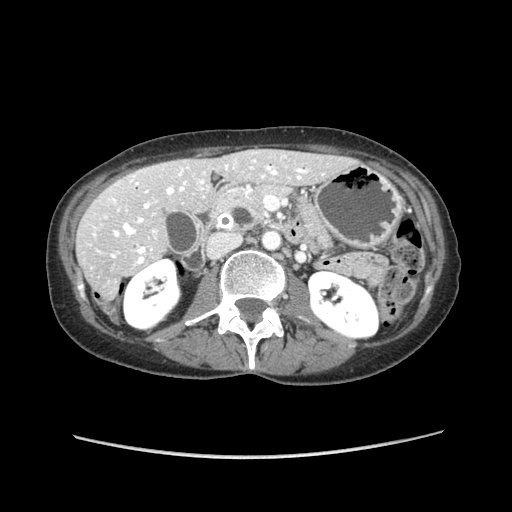

Image size 512x512, CT slice
<segmentation>
  <pancreas>214,188,333,250</pancreas>
</segmentation>